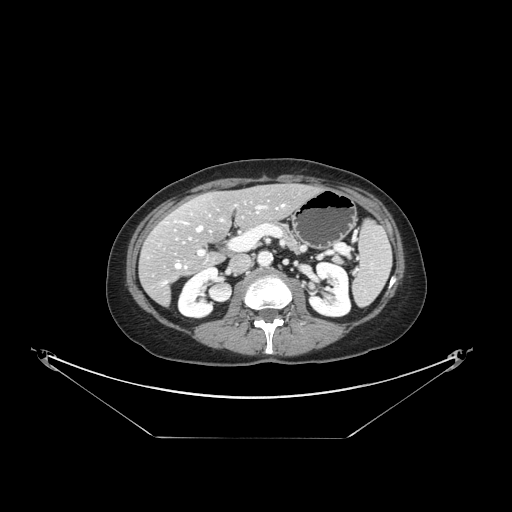

CT image

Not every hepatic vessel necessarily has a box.
Segmented structures:
- hepatic vessel: left=197, top=226, right=201, bottom=230; left=258, top=206, right=262, bottom=208; left=198, top=251, right=203, bottom=254